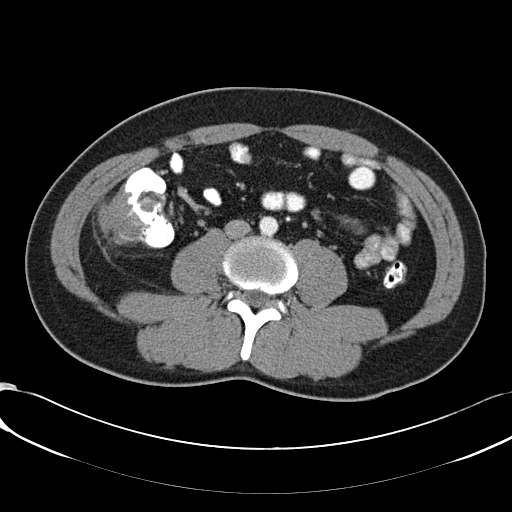
CT scan slice; Image size 512x512
Colon tumor — (x1=140, y1=193, x2=157, y2=209), (x1=100, y1=189, x2=142, y2=242).